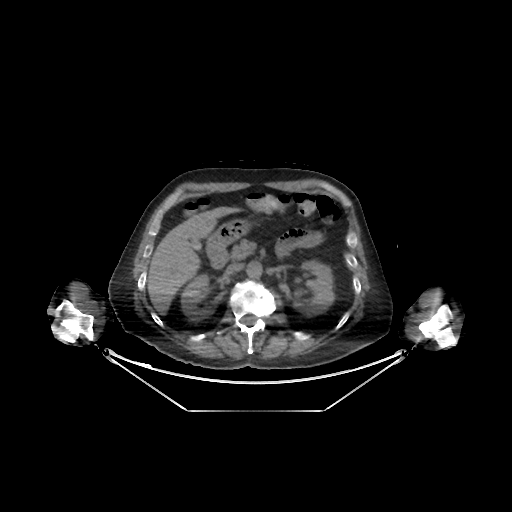

CT image | Abdomen | Image size 512x512

Segmented structures:
* liver: [146,207,239,310]
* kidney: [291,258,335,317], [179,272,226,321]